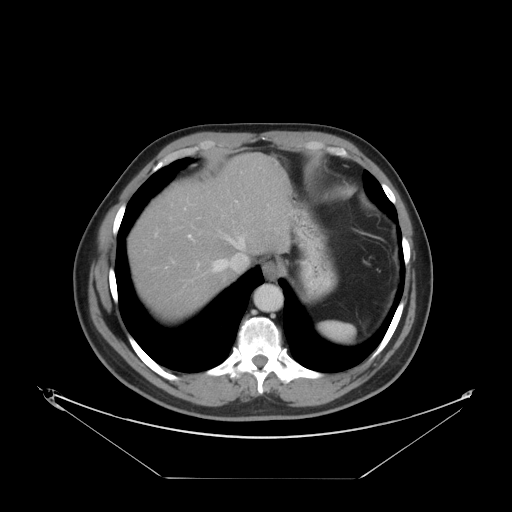
Computed tomography. Liver. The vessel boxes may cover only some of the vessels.
{
  "hepatic_vessel": [
    "(213,237,246,271)",
    "(188,234,191,238)"
  ]
}